Abdomen. CT slice.

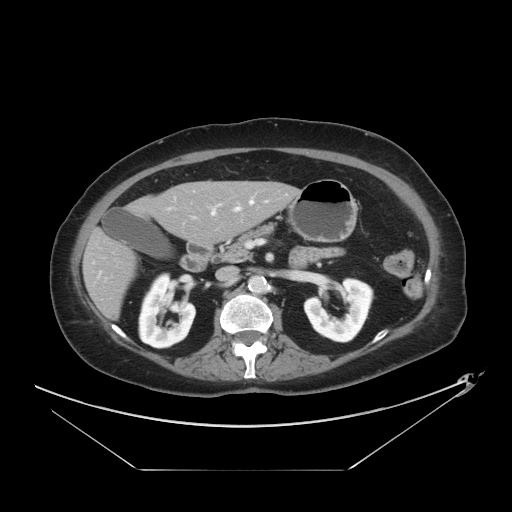

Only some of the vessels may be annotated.
Hepatic vessel: bounding box x1=249, y1=197, x2=253, y2=204; x1=265, y1=201, x2=267, y2=202; x1=168, y1=208, x2=171, y2=209; x1=234, y1=207, x2=240, y2=210; x1=99, y1=272, x2=100, y2=275; x1=211, y1=204, x2=219, y2=215.